Liver; CT image

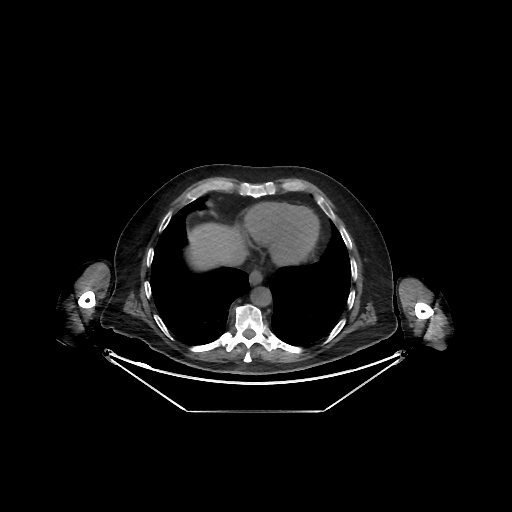 liver:
  - {"x1": 188, "y1": 223, "x2": 247, "y2": 269}